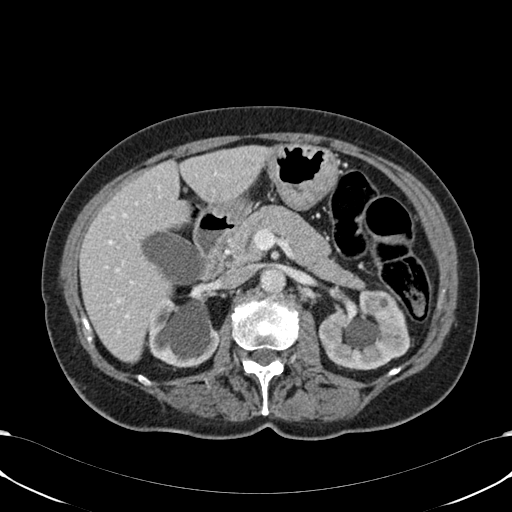 Computed tomography, Liver, 512x512 px
The liver lies within (x1=80, y1=146, x2=271, y2=361). 2 kidney regions are located at (x1=319, y1=291, x2=409, y2=369), (x1=149, y1=281, x2=219, y2=366).